Pelvis. Field of view 388 mm wide, 2.50 mm slice spacing. CT slice. 512x512 px.
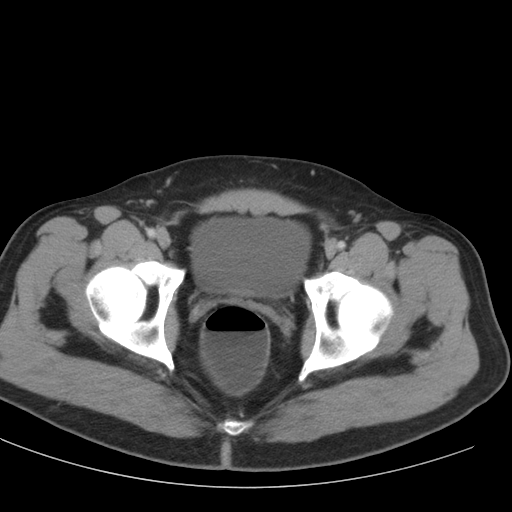 urinary_bladder:
  - (left=189, top=213, right=310, bottom=299)